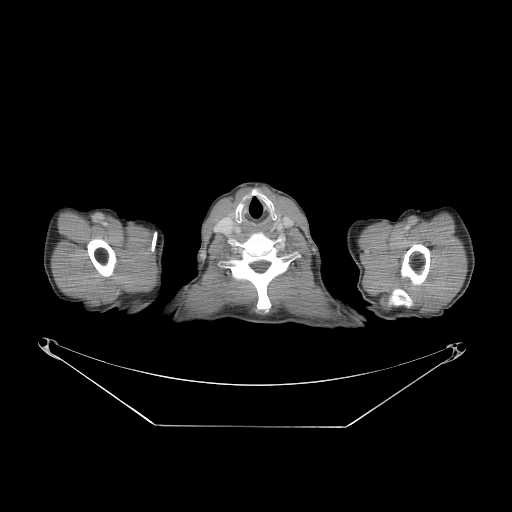

Image size 512x512. CT image.

4 bone regions are located at bbox(401, 244, 429, 284); bbox(390, 289, 411, 306); bbox(88, 239, 115, 276); bbox(228, 233, 290, 308).